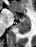

MR
<segmentation>
  <posterior_hippocampus>box=[16, 21, 30, 34]</posterior_hippocampus>
  <anterior_hippocampus>box=[14, 13, 29, 20]</anterior_hippocampus>
</segmentation>